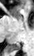

MR image.

Posterior hippocampus = box=[12, 44, 20, 49].